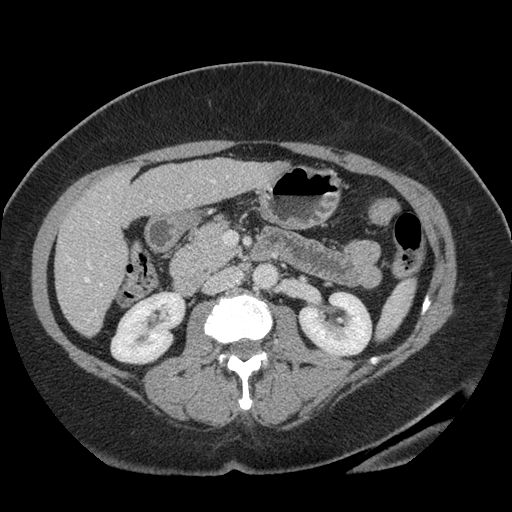
512x512, Computed tomography
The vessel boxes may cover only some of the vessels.
- hepatic vessel: (x1=211, y1=181, x2=215, y2=183), (x1=85, y1=278, x2=89, y2=281), (x1=87, y1=261, x2=92, y2=268), (x1=100, y1=284, x2=102, y2=286), (x1=149, y1=200, x2=151, y2=201), (x1=100, y1=264, x2=102, y2=266), (x1=96, y1=221, x2=98, y2=223)